CT. 512x512 px.

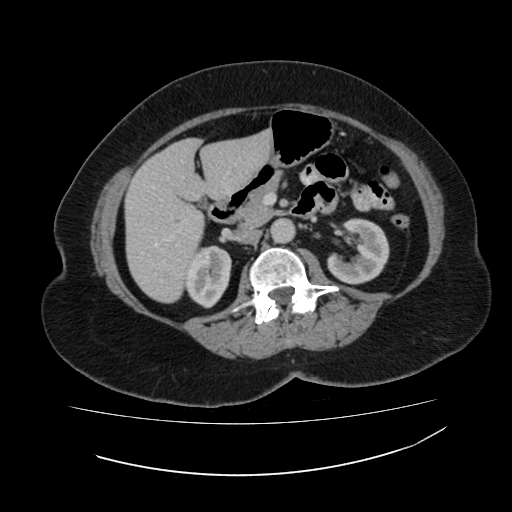
The liver lesion is bounded by bbox(161, 272, 171, 283). The liver is located at bbox(125, 131, 270, 302). 2 kidney regions are bounded by bbox(184, 247, 231, 306); bbox(327, 218, 387, 283).